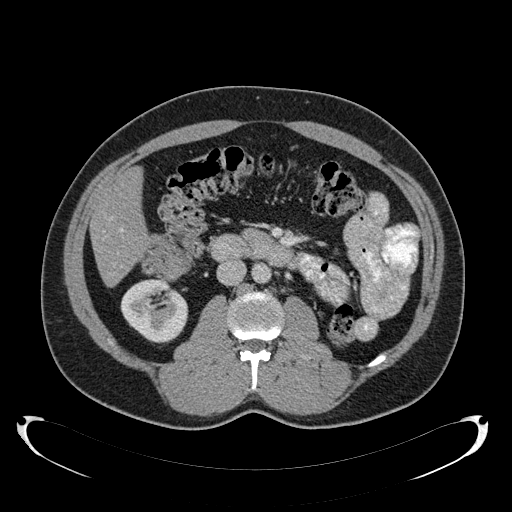

Liver | 512x512 px | CT image

{"kidney": ["bbox=[121, 280, 187, 341]"], "liver": ["bbox=[90, 168, 147, 285]"]}